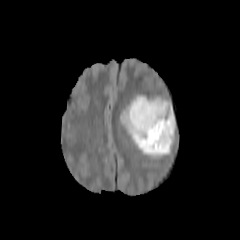
FLAIR MRI.
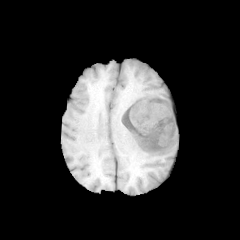
T1-weighted MR image.
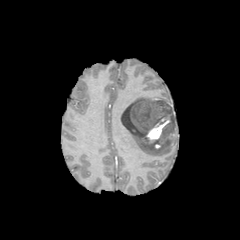
Post-contrast T1-weighted magnetic resonance.
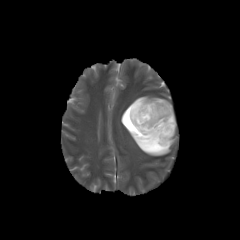
T2-weighted MR image of the same slice.
Head. Image size 240x240.
Non-enhancing tumor core = x1=121 y1=98 x2=175 y2=144.
Enhancing tumor = x1=146 y1=116 x2=170 y2=143.
Edema = x1=121 y1=122 x2=172 y2=156, x1=122 y1=95 x2=152 y2=114.